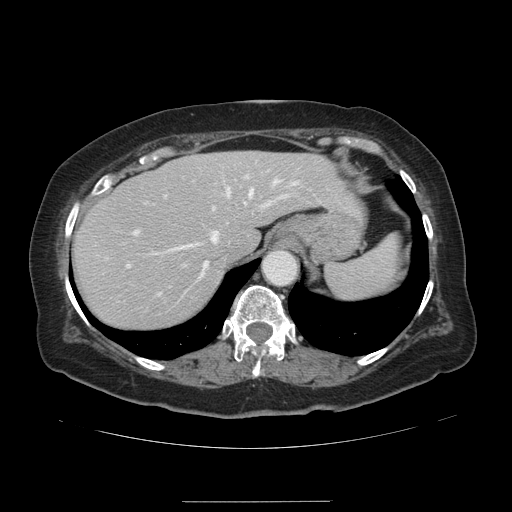 Computed tomography. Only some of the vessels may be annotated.
hepatic_vessel:
  - 133 230 138 234
  - 278 194 286 197
  - 126 264 129 266
  - 182 264 185 265
  - 249 189 252 195
  - 157 292 159 294
  - 244 174 248 177
  - 211 206 213 208
  - 225 187 229 195
  - 262 200 273 205
  - 210 231 217 240
  - 273 179 278 183
  - 292 181 296 183
  - 172 244 194 249
  - 164 195 165 196